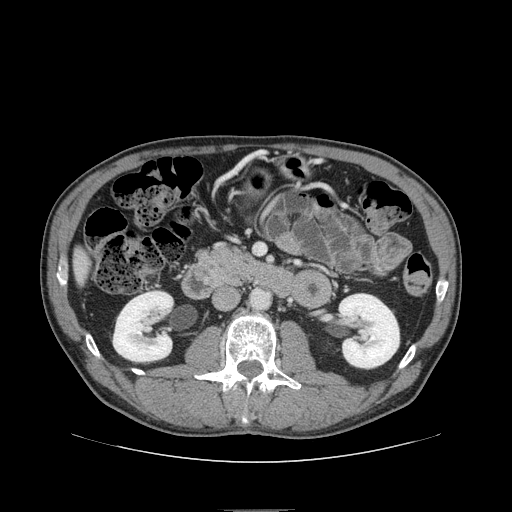

Computed tomography; 512x512 px; Abdomen

{
  "pancreas": [
    "(left=198, top=243, right=258, bottom=284)"
  ]
}